CT image

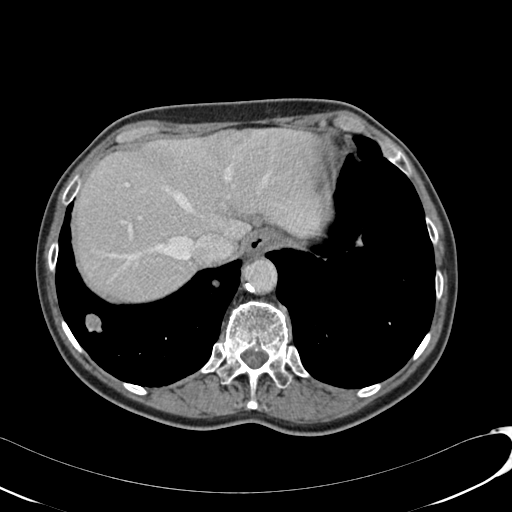
The liver appears at {"x1": 77, "y1": 129, "x2": 321, "y2": 301}. The hepatic lesion lies within {"x1": 204, "y1": 130, "x2": 250, "y2": 160}.